Slice 29/155. Field of view 240x240 mm.
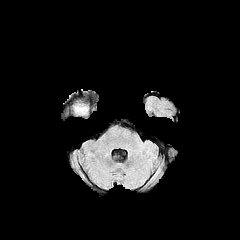
FLAIR MR image.
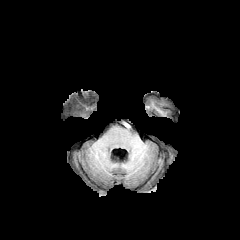
T1-weighted MR image of the same slice.
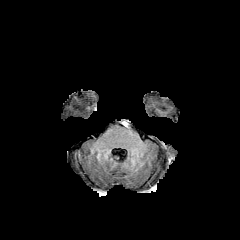
Post-contrast T1-weighted MR image.
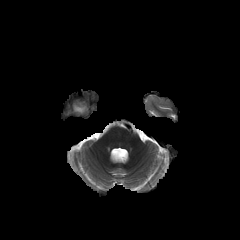
T2-weighted magnetic resonance.
- edema: x1=74 y1=105 x2=86 y2=114